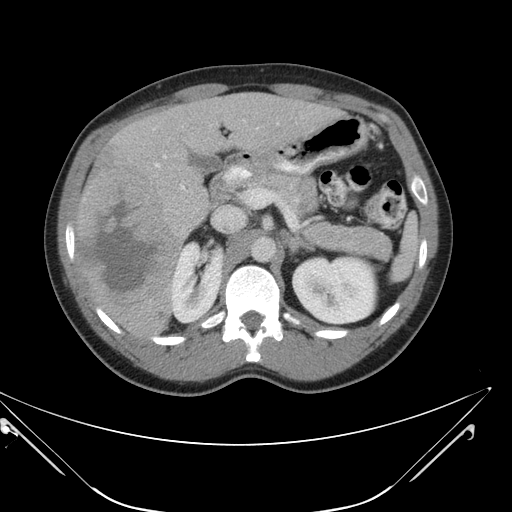

CT
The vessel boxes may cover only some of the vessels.
hepatic_vessel:
  - (left=155, top=163, right=159, bottom=166)
  - (left=181, top=185, right=184, bottom=188)
  - (left=163, top=155, right=166, bottom=157)
  - (left=213, top=207, right=243, bottom=229)
  - (left=153, top=128, right=154, bottom=130)
liver_tumor:
  - (left=77, top=143, right=179, bottom=335)